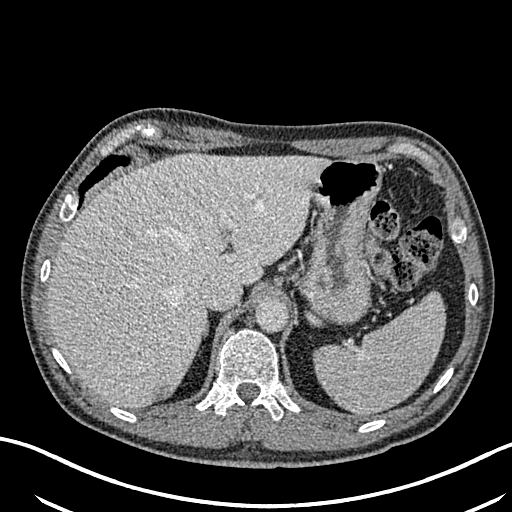 Liver. CT slice.

Liver lesion — left=151, top=382, right=172, bottom=401.
Liver — left=48, top=154, right=329, bottom=408.